CT image | 512x512 px 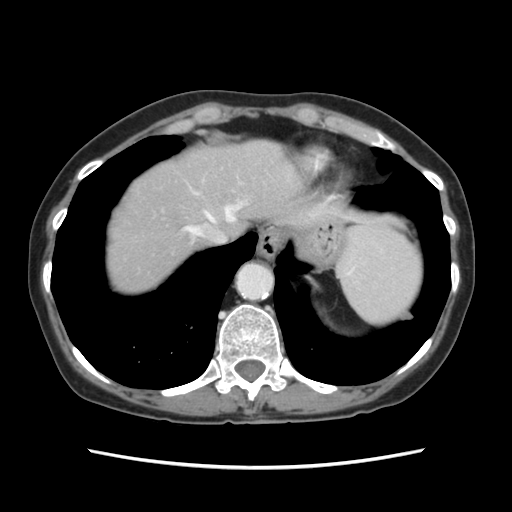
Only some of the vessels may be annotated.
3 hepatic vessel regions are bounded by [206, 214, 213, 221], [225, 205, 238, 221], [188, 228, 193, 233].